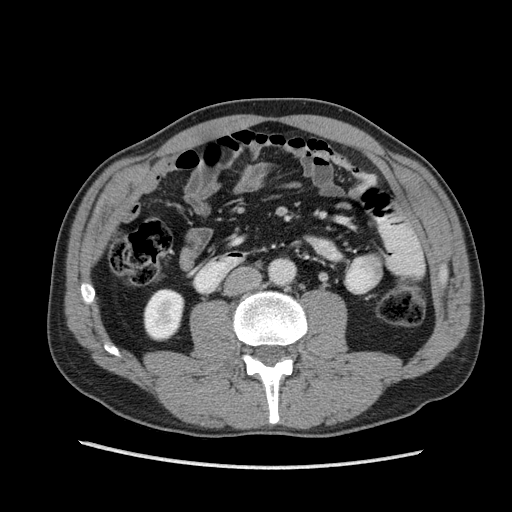
512x512 px, CT

Segmented structures:
* kidney: 145:290:182:337